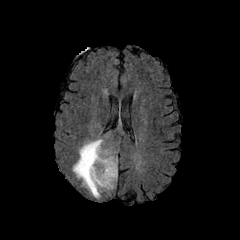
FLAIR MR.
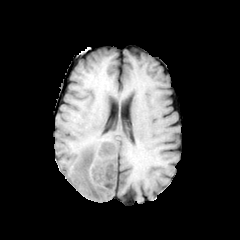
T1-weighted MRI.
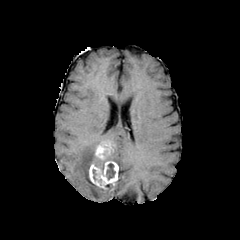
Post-contrast T1-weighted MRI.
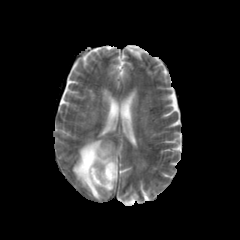
Same slice, T2-weighted magnetic resonance.
Head
enhancing_tumor:
  - left=89, top=141, right=117, bottom=190
edema:
  - left=72, top=139, right=103, bottom=197
non-enhancing_tumor_core:
  - left=107, top=163, right=114, bottom=178